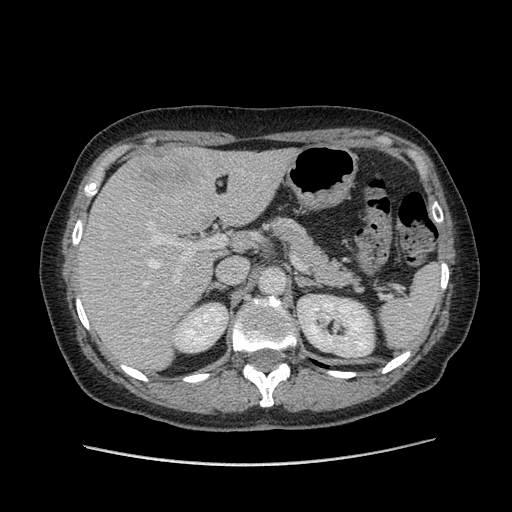 512x512 | CT scan slice
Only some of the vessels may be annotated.
<segmentation>
  <hepatic_vessel>(left=251, top=234, right=257, bottom=239), (left=148, top=223, right=227, bottom=263), (left=173, top=264, right=181, bottom=280), (left=228, top=233, right=231, bottom=234), (left=250, top=242, right=254, bottom=246)</hepatic_vessel>
  <liver_tumor>(left=132, top=148, right=223, bottom=187)</liver_tumor>
</segmentation>